Computed tomography; Abdomen 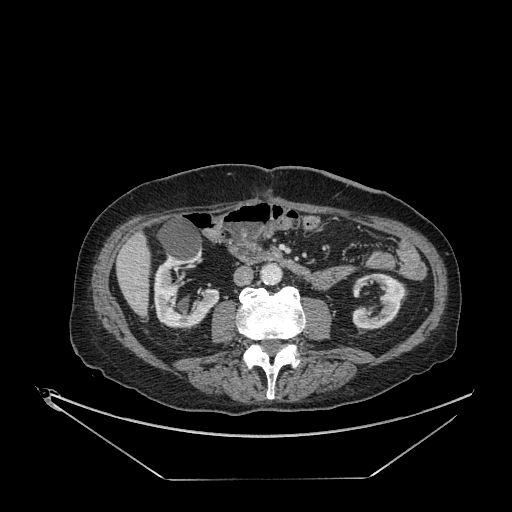
2 kidney regions are located at [353, 274, 404, 328], [154, 256, 218, 327]. The liver is bounded by [117, 232, 149, 316].